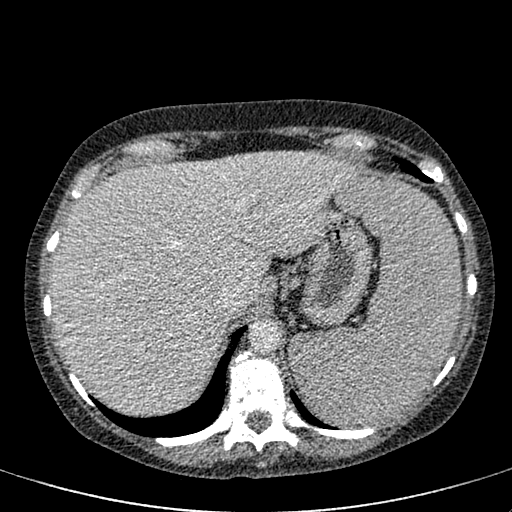
CT
liver: l=53, t=153, r=358, b=413